Field of view 240 mm wide, 1.00 mm slice spacing; Image size 240x240
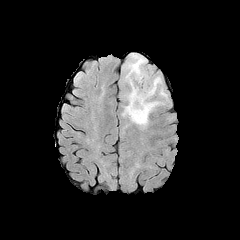
FLAIR MR.
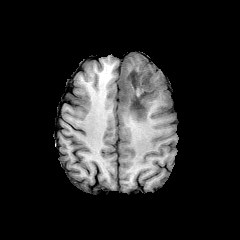
T1-weighted MR image.
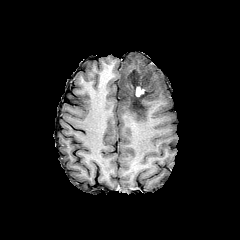
Post-contrast T1-weighted magnetic resonance.
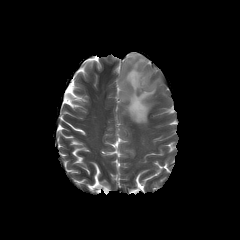
T2-weighted MRI.
Findings:
• enhancing tumor: 136,87,143,96
• non-enhancing tumor core: 127,70,151,112
• edema: 120,53,162,126